Image size 512x512, Computed tomography
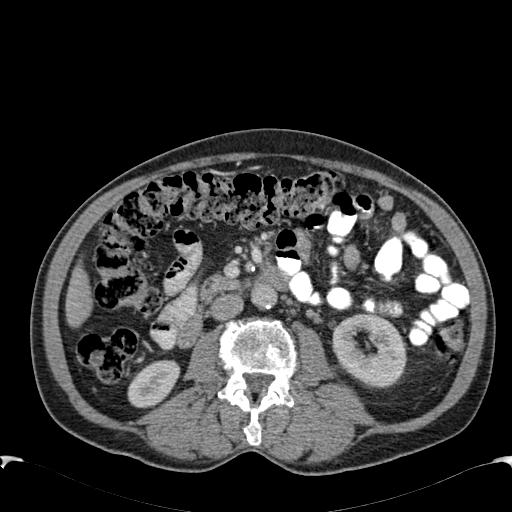 liver:
  - l=65, t=260, r=91, b=326
kidney:
  - l=128, t=361, r=179, b=407
  - l=333, t=313, r=405, b=386